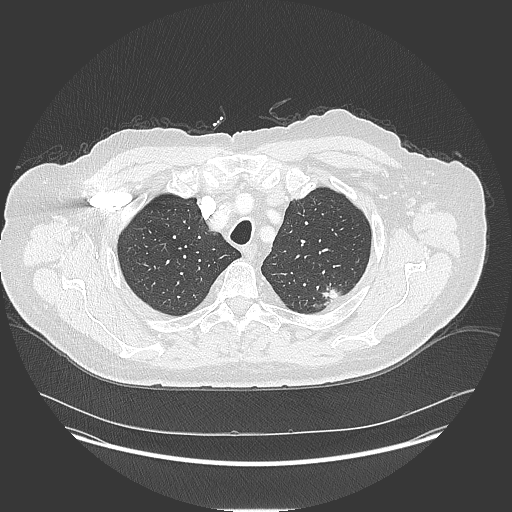 Lung, Image size 512x512, CT slice
The lung tumor lies within (x1=322, y1=285, x2=342, y2=305).